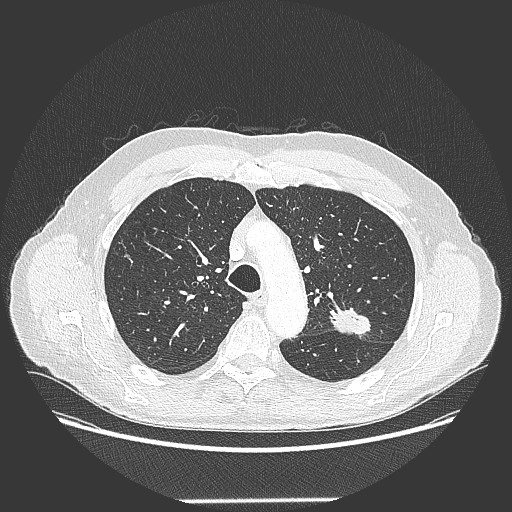

CT image
The lung tumor appears at x1=330 y1=307 x2=371 y2=338.